FLAIR MR image.
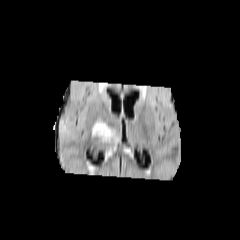
T1-weighted MR.
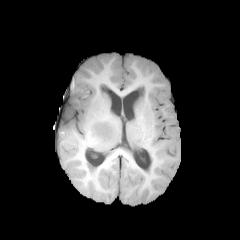
Post-contrast T1-weighted magnetic resonance.
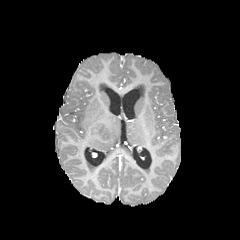
T2-weighted MRI.
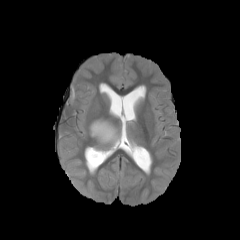
240x240 px
Non-enhancing tumor core: x1=93, y1=121, x2=111, y2=138.
Edema: x1=90, y1=118, x2=118, y2=145.